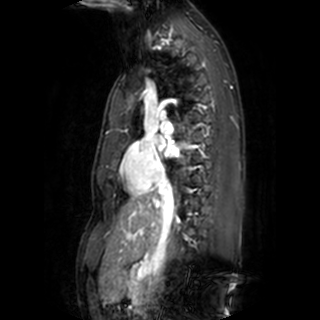
Cardiac | 320x320 | MRI slice
<segmentation>
  <left_atrium>{"x1": 166, "y1": 145, "x2": 178, "y2": 156}, {"x1": 155, "y1": 137, "x2": 165, "y2": 149}</left_atrium>
</segmentation>